Head
FLAIR MR.
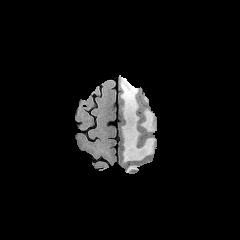
T1-weighted magnetic resonance.
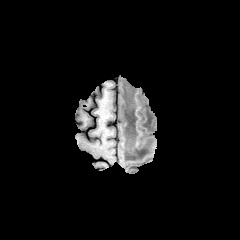
Post-contrast T1-weighted MR image.
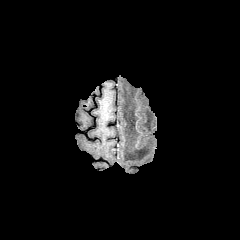
T2-weighted magnetic resonance.
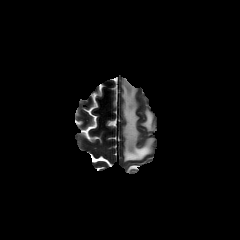
The edema lies within left=120, top=79, right=153, bottom=161. The non-enhancing tumor core lies within left=134, top=146, right=146, bottom=153.